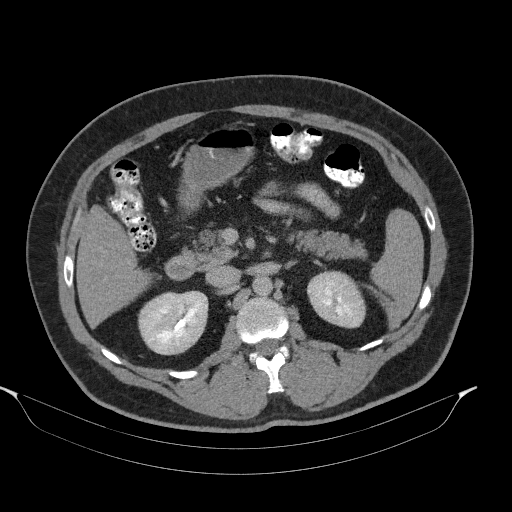

CT image
2 pancreas regions appear at [289, 229, 365, 258], [187, 226, 231, 267].